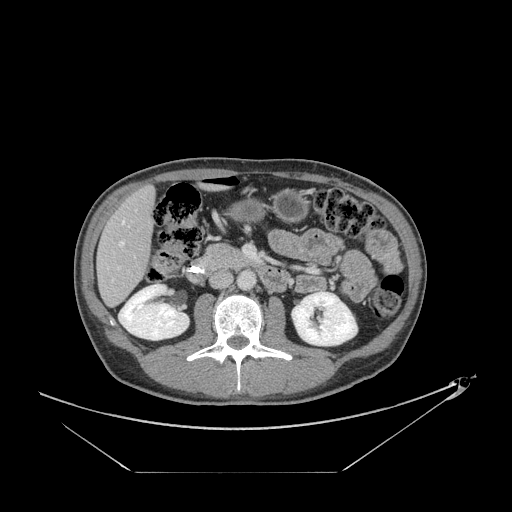

512x512 px. Abdomen. CT scan slice.

Pancreas at 208, 245, 240, 266.